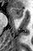

MR, Hippocampus
Segmented structures:
- anterior hippocampus: box(11, 7, 23, 19)